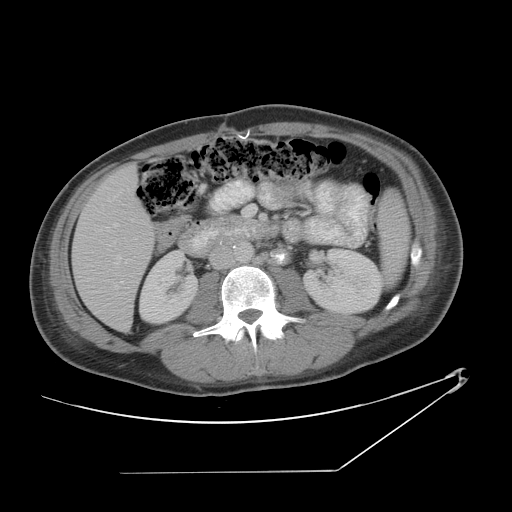

512x512 | Liver | CT image
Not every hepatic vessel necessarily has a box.
<segmentation>
  <hepatic_vessel>bbox(115, 224, 117, 226); bbox(116, 285, 118, 288); bbox(134, 238, 135, 239); bbox(106, 227, 108, 230); bbox(115, 256, 128, 264)</hepatic_vessel>
</segmentation>